CT image 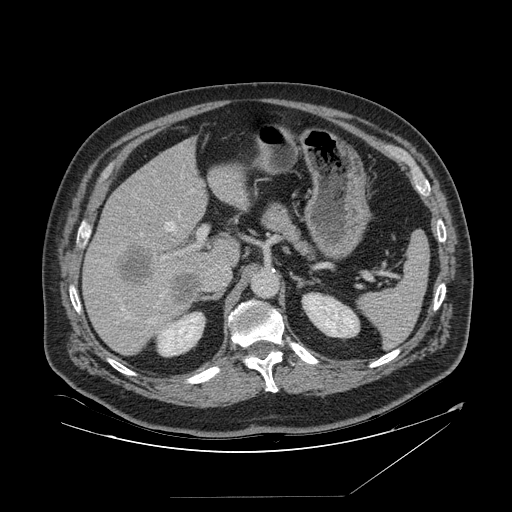

The spleen lies within [358, 233, 429, 347].